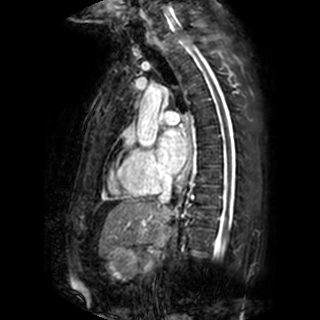
Magnetic resonance. Cardiac. Annotated regions:
• left atrium: (158, 128, 186, 173)